Field of view 400 mm wide, 3.00 mm slice spacing, Slice 27 of 145, CT slice
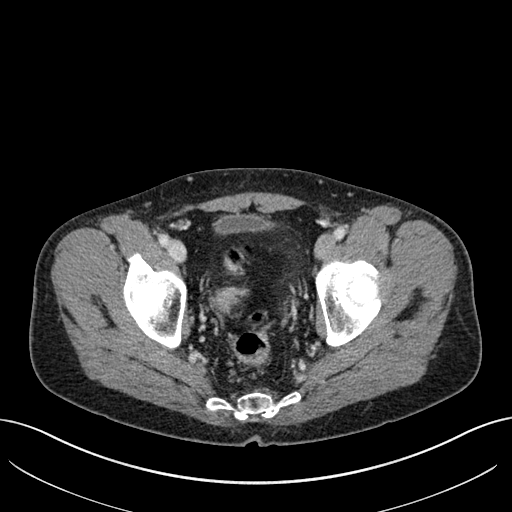
colon tumor: left=224, top=258, right=238, bottom=271; left=214, top=287, right=244, bottom=311